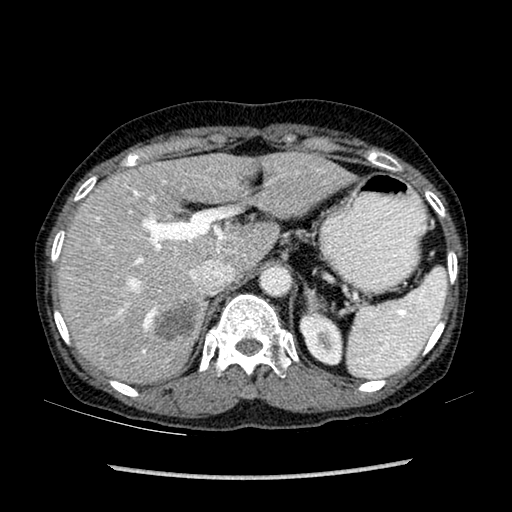

CT slice | Image size 512x512
The kidney is located at <box>301,317,340,363</box>. The liver lesion is bounded by <box>154,300,199,339</box>. The liver lies within <box>58,153,354,383</box>.